Slice index 35, Image size 240x240
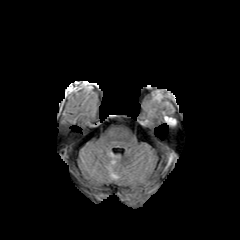
FLAIR MR.
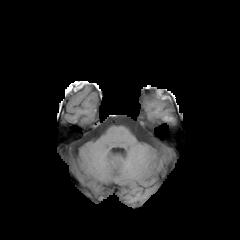
Same slice, T1-weighted MRI.
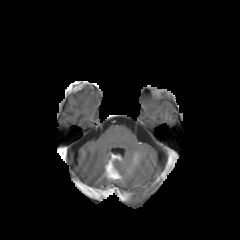
Same slice, post-contrast T1-weighted MRI.
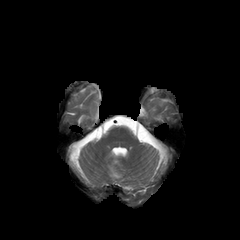
T2-weighted magnetic resonance.
Non-enhancing tumor core: [106,155,118,178].